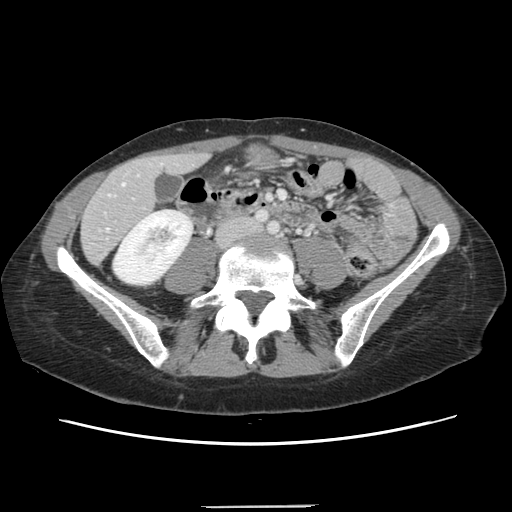
512x512, CT scan slice, Abdomen

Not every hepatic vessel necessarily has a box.
Hepatic vessel — [106, 228, 108, 230], [121, 183, 124, 185], [108, 194, 114, 196].